Brain, 240x240, Field of view 240x240 mm
FLAIR MR image.
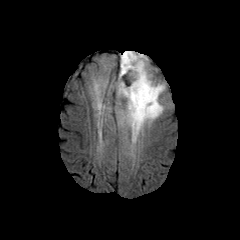
T1-weighted MR.
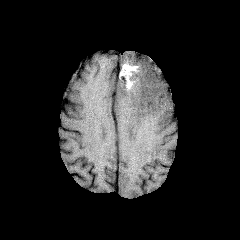
Post-contrast T1-weighted MR.
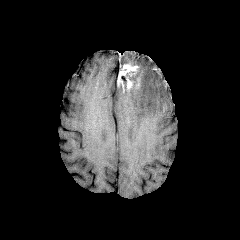
T2-weighted MR image.
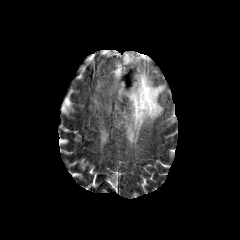
The edema is located at bbox=[116, 51, 167, 146]. 2 non-enhancing tumor core regions are bounded by bbox=[120, 55, 136, 68]; bbox=[119, 70, 141, 92]. The enhancing tumor appears at bbox=[117, 63, 138, 87].